FLAIR magnetic resonance.
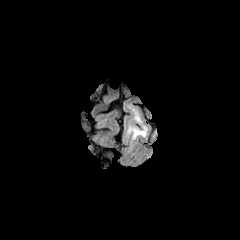
T1-weighted MR.
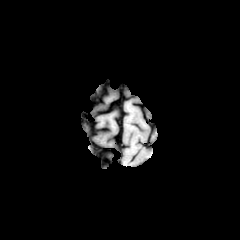
Post-contrast T1-weighted magnetic resonance.
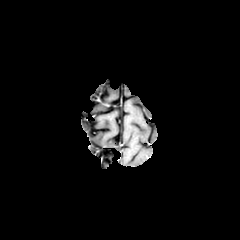
T2-weighted MR image.
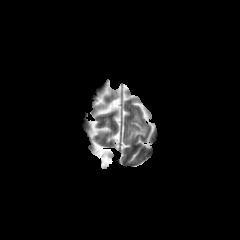
Image size 240x240, Brain
Edema — [127,113,149,139].